Image size 512x512 | CT 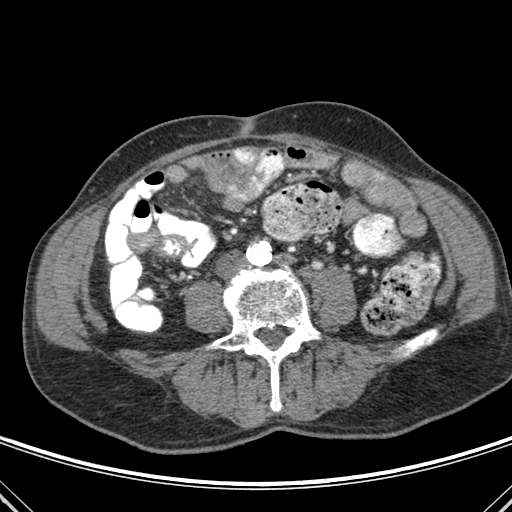
2 bone regions are located at [210,270,320,411], [395,329,437,356].